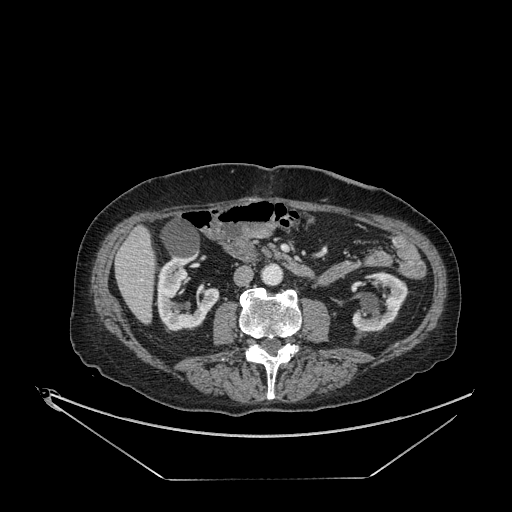

Image size 512x512; CT
{
  "liver": [
    "region(115, 225, 154, 323)"
  ],
  "kidney": [
    "region(353, 272, 407, 331)",
    "region(158, 257, 218, 330)",
    "region(351, 282, 361, 291)"
  ]
}